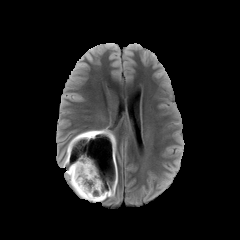
FLAIR MR image.
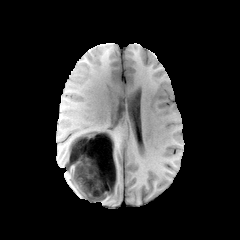
T1-weighted MR image of the same slice.
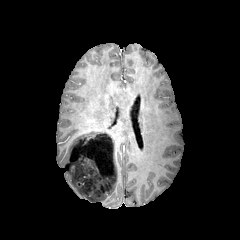
Post-contrast T1-weighted MRI of the same slice.
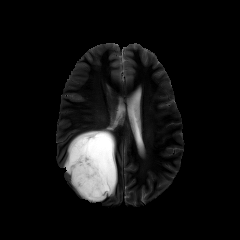
T2-weighted MRI.
Brain
The non-enhancing tumor core is located at <box>64,129,115,199</box>. 4 edema regions are located at <box>64,140,71,164</box>, <box>106,145,115,175</box>, <box>66,171,89,199</box>, <box>90,182,116,201</box>.